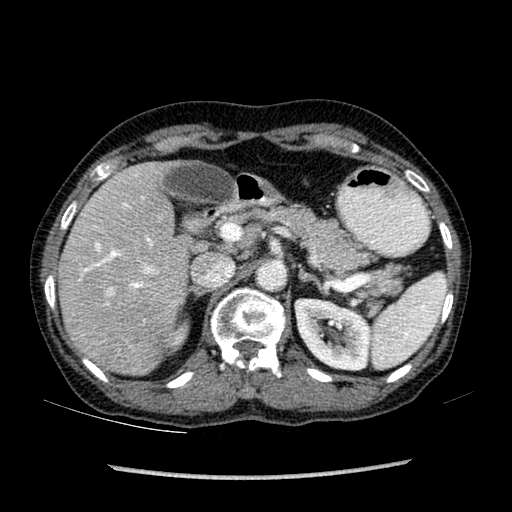

Liver. CT scan slice. The liver is located at bbox=[60, 169, 188, 373]. 2 kidney regions appear at bbox=[172, 333, 183, 344]; bbox=[296, 299, 369, 369].